Field of view 339x339 mm; CT slice; Image size 512x512; Slice 297 of 696 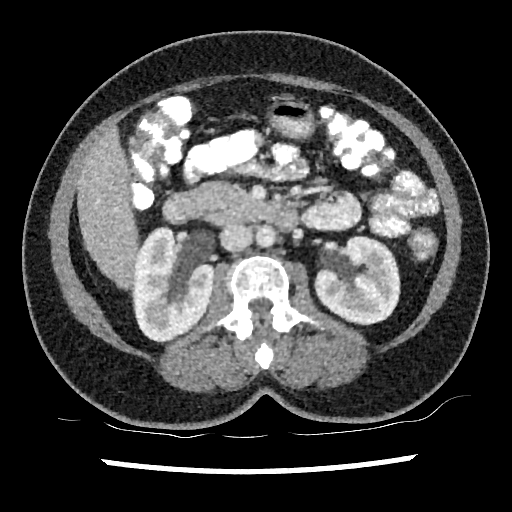

liver:
  - (78, 130, 138, 286)
kidney:
  - (316, 237, 399, 323)
  - (134, 228, 213, 340)